Image size 512x512, Slice 22 of 45, Field of view 396x396 mm, CT slice 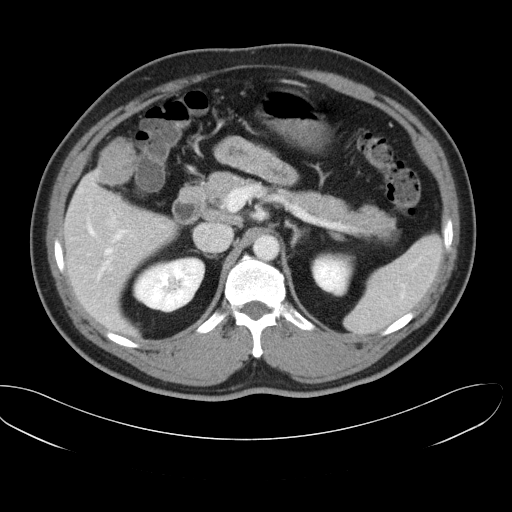 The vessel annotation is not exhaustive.
{
  "liver_tumor": [
    "98:140:134:185"
  ],
  "hepatic_vessel": [
    "106:215:116:226",
    "112:230:126:245",
    "86:222:95:235",
    "106:317:111:325",
    "97:247:113:279",
    "90:205:91:209"
  ]
}